Slice index 35. Head.
FLAIR MR image.
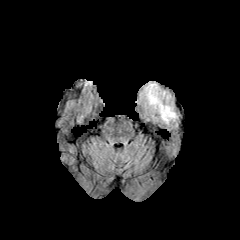
T1-weighted magnetic resonance.
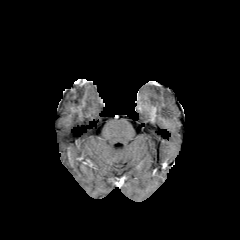
Post-contrast T1-weighted MRI.
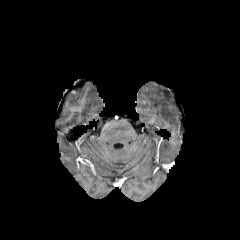
T2-weighted MR.
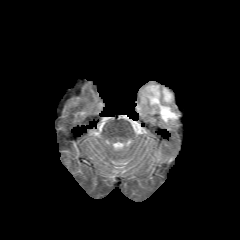
Annotated regions:
- edema: [135, 82, 179, 126]